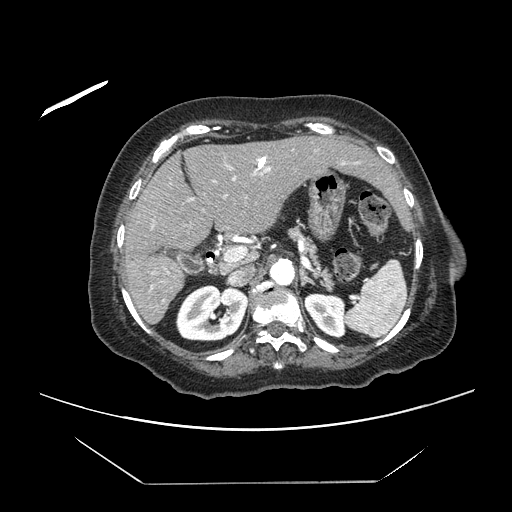

CT slice, Abdomen

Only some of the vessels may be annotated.
hepatic_vessel:
  - box=[226, 247, 246, 261]
  - box=[233, 177, 234, 179]